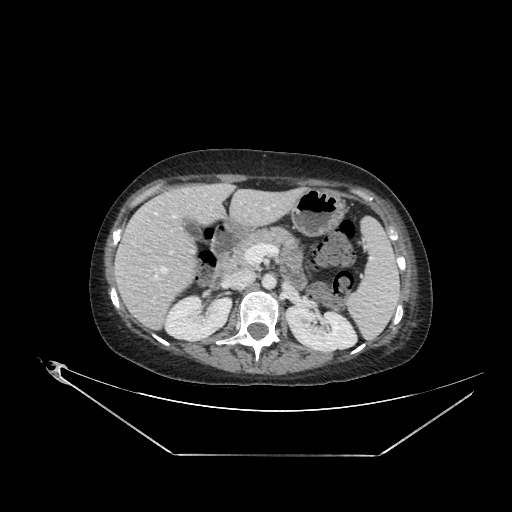

CT slice

The liver is located at (113, 184, 255, 329). 2 kidney regions are bounded by (165, 297, 231, 340), (286, 306, 356, 351).